CT; Slice 391/816; Image size 512x512

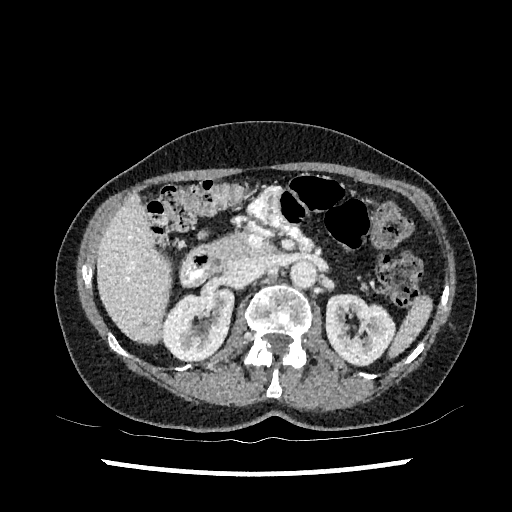 liver:
  - (left=97, top=195, right=171, bottom=342)
kidney:
  - (left=163, top=282, right=233, bottom=360)
  - (left=326, top=295, right=394, bottom=364)